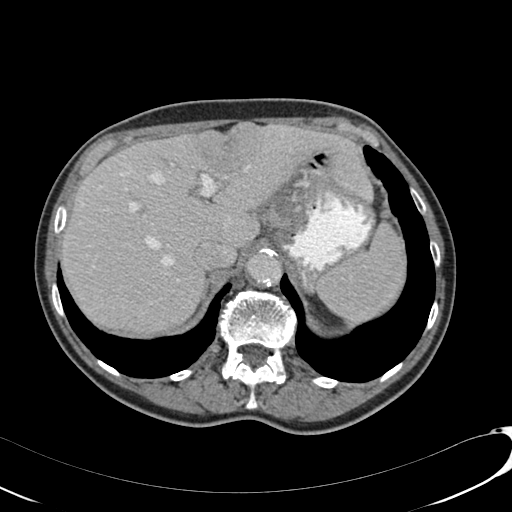

CT slice. Abdomen.
liver: region(63, 124, 372, 333) | liver lesion: region(200, 123, 260, 172)